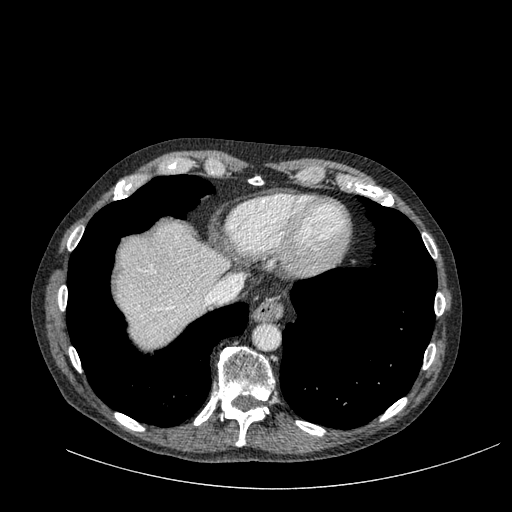
CT slice; Image size 512x512
Annotated regions:
* liver: bbox(116, 223, 229, 346)